Slice index 120, Field of view 240 mm wide, 1.00 mm slice spacing, Head
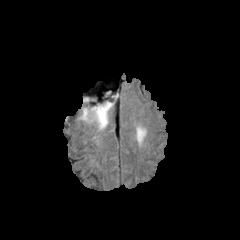
FLAIR MR image.
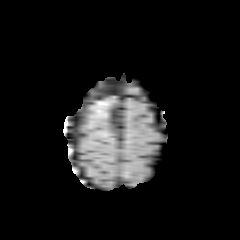
T1-weighted MR image.
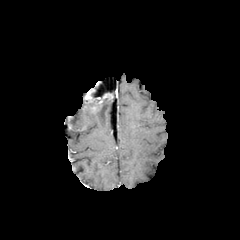
Post-contrast T1-weighted MR.
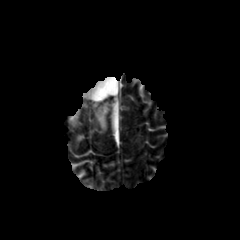
T2-weighted magnetic resonance.
edema:
  - (x1=79, y1=100, x2=114, y2=132)
  - (x1=136, y1=127, x2=146, y2=142)